Slice 11 of 31; MR image 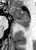

{"anterior_hippocampus": ["box(10, 7, 30, 22)"], "posterior_hippocampus": ["box(18, 23, 29, 28)"]}